Image size 240x240; Slice index 48; Head
FLAIR magnetic resonance.
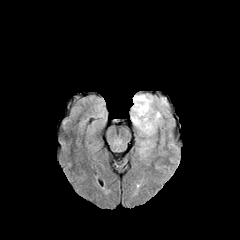
T1-weighted MRI.
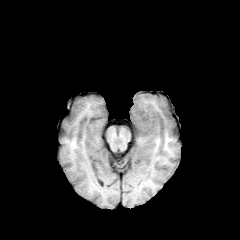
Post-contrast T1-weighted MRI.
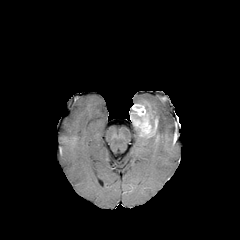
T2-weighted magnetic resonance.
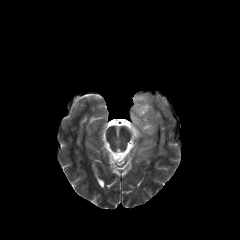
Annotated regions:
- edema: [x1=133, y1=93, x2=170, y2=126], [x1=135, y1=137, x2=155, y2=159]
- non-enhancing tumor core: [x1=136, y1=100, x2=158, y2=129]
- enhancing tumor: [x1=130, y1=104, x2=157, y2=136]